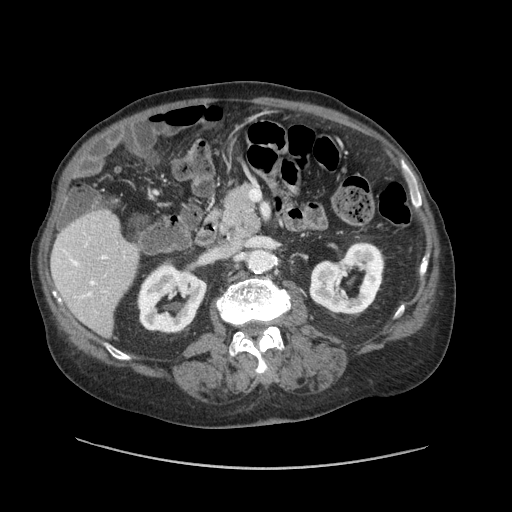 CT image
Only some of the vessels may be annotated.
Segmented structures:
* hepatic vessel: 248:240:250:244